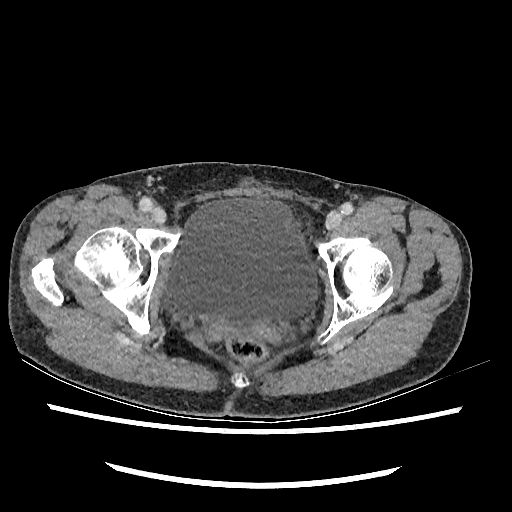

CT
Annotated regions:
* urinary bladder: l=160, t=195, r=317, b=335